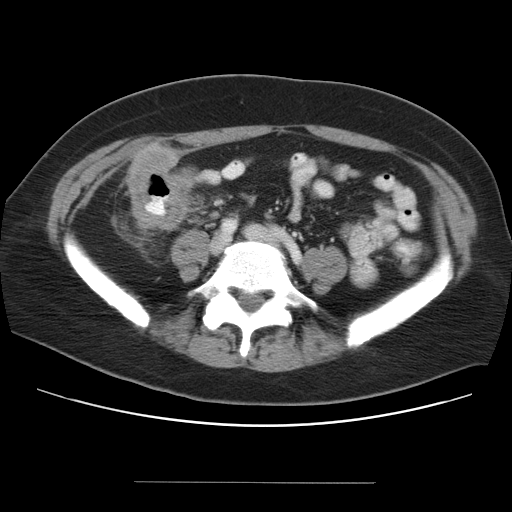
CT slice.

The colon tumor is bounded by 128 147 194 230.